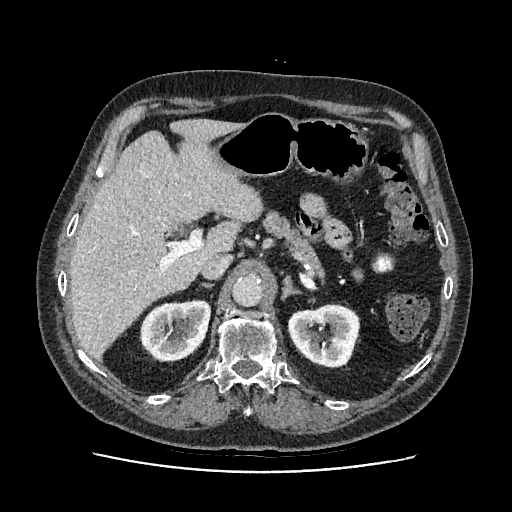
CT, 512x512 px

Liver — left=71, top=120, right=260, bottom=357.
Kidney — left=141, top=301, right=209, bottom=360; left=289, top=305, right=358, bottom=366.